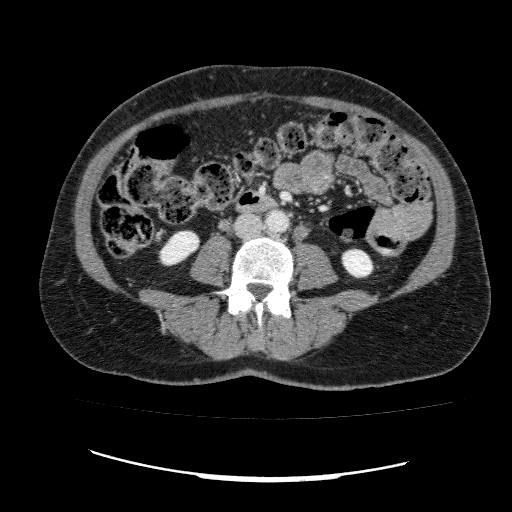

CT slice.

Annotated regions:
- kidney: x1=161, y1=232, x2=198, y2=264; x1=343, y1=250, x2=371, y2=276